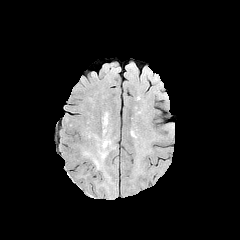
FLAIR MR.
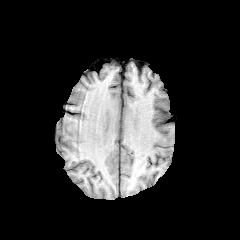
T1-weighted MR of the same slice.
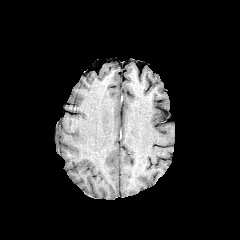
Same slice, post-contrast T1-weighted MR image.
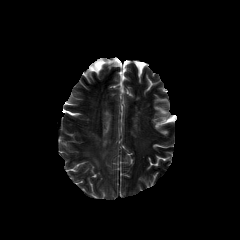
Same slice, T2-weighted magnetic resonance.
Brain
<segmentation>
  <edema>102, 111, 109, 137; 84, 152, 99, 166; 102, 138, 110, 148</edema>
</segmentation>